512x512, CT slice
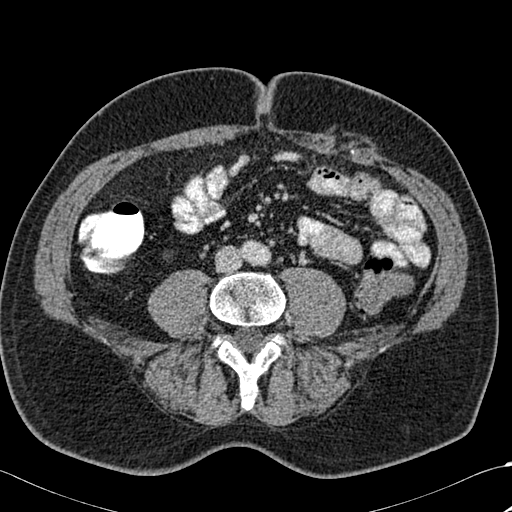

2 bone regions appear at <bbox>213, 335, 284, 409</bbox>, <bbox>210, 272, 285, 327</bbox>.